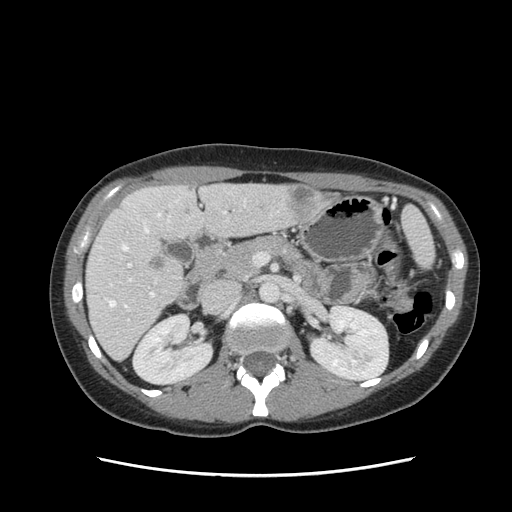
CT
Segmented structures:
* pancreas: rect(203, 236, 302, 280)